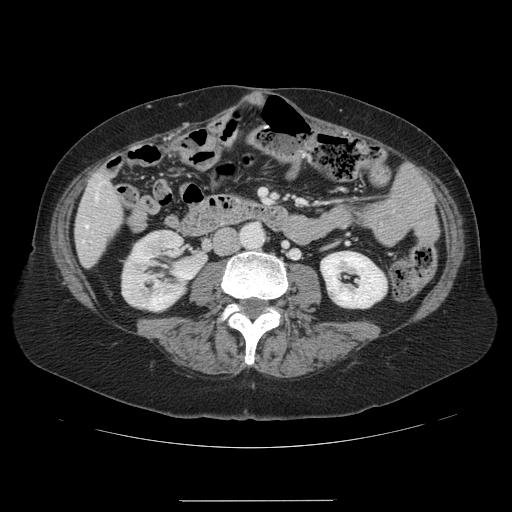 Abdomen, CT, Image size 512x512
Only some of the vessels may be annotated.
{"hepatic_vessel": ["(95,195,97,199)", "(85,224,87,227)"]}